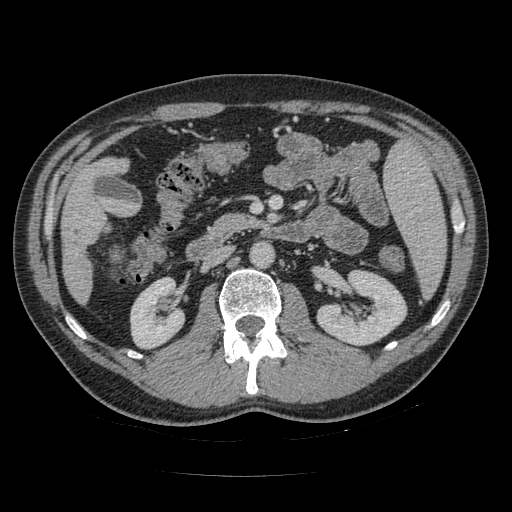 Computed tomography
Pancreas: bounding box rect(210, 213, 262, 239).